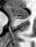
MRI slice | Medial temporal lobe

Annotated regions:
* anterior hippocampus: 7, 5, 28, 16
* posterior hippocampus: 13, 17, 27, 18